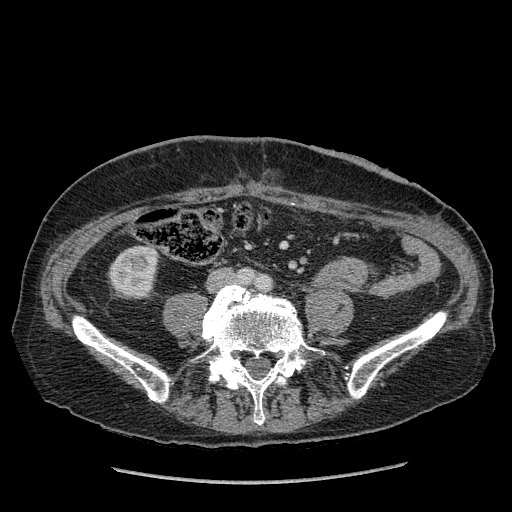 CT slice | Abdomen
Kidney — (110, 246, 157, 297).